FLAIR MRI.
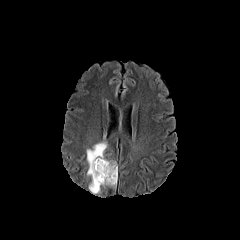
T1-weighted magnetic resonance.
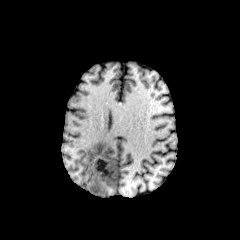
Post-contrast T1-weighted magnetic resonance.
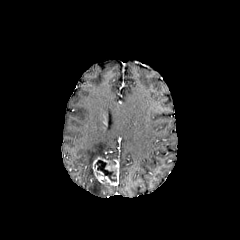
T2-weighted MRI.
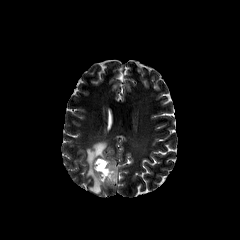
Brain. Image size 240x240.
Segmented structures:
• edema: <bbox>85, 141, 107, 193</bbox>
• non-enhancing tumor core: <bbox>94, 160, 116, 181</bbox>
• enhancing tumor: <bbox>93, 157, 118, 185</bbox>